240x240 px
FLAIR MRI.
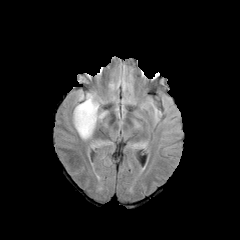
T1-weighted magnetic resonance.
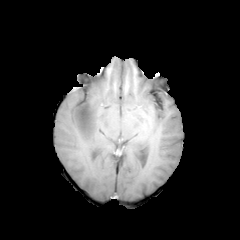
Post-contrast T1-weighted MR image.
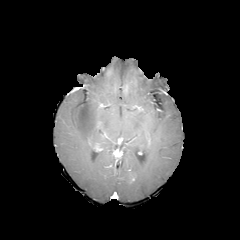
T2-weighted MR image.
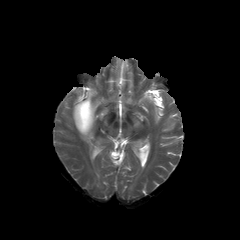
{
  "edema": [
    "region(146, 98, 160, 119)",
    "region(72, 89, 106, 142)",
    "region(90, 139, 105, 150)"
  ],
  "non-enhancing_tumor_core": [
    "region(79, 95, 91, 128)"
  ]
}